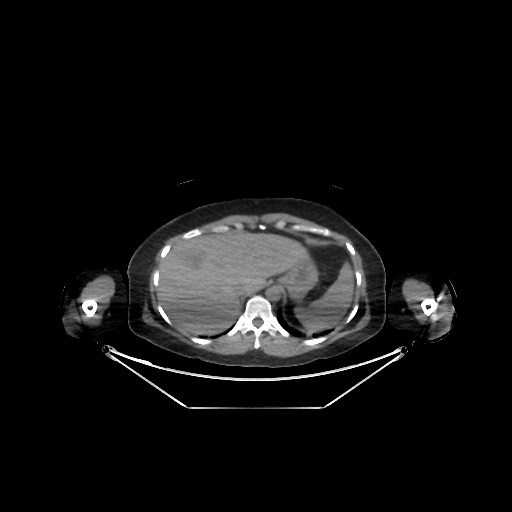

Computed tomography
The liver is located at rect(155, 227, 304, 335).